Abdomen, 512x512, CT scan slice, Field of view 381 mm wide, 1.50 mm slice spacing
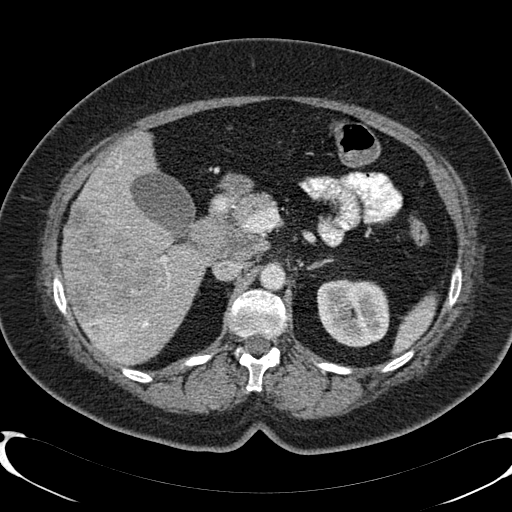 Hepatic lesion — x1=68 y1=205 x2=165 y2=320, x1=89 y1=324 x2=98 y2=329.
Liver — x1=74 y1=132 x2=207 y2=364, x1=63 y1=222 x2=74 y2=290.
Kidney — x1=318 y1=281 x2=388 y2=345.